FLAIR MRI.
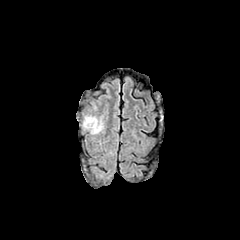
T1-weighted MRI.
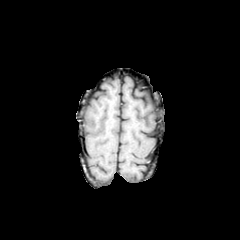
Post-contrast T1-weighted MR image.
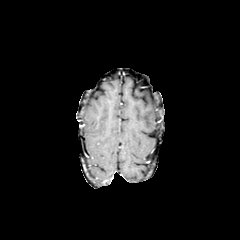
T2-weighted magnetic resonance.
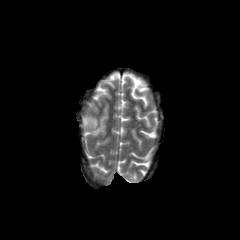
Brain.
The edema appears at [x1=84, y1=117, x2=100, y2=132].